Slice index 83
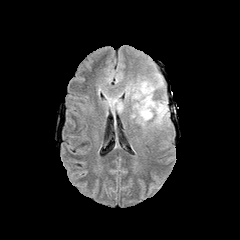
FLAIR MR.
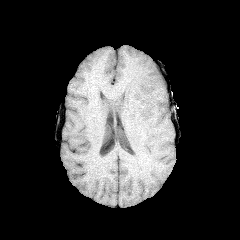
T1-weighted MR image of the same slice.
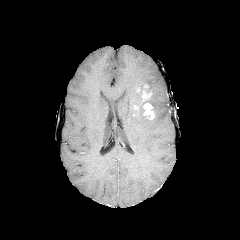
Post-contrast T1-weighted MRI.
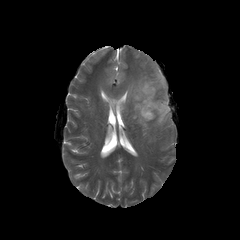
T2-weighted MR image.
Non-enhancing tumor core: x1=133, y1=86, x2=156, y2=119.
Edema: x1=104, y1=68, x2=169, y2=126; x1=131, y1=108, x2=150, y2=128.
Enhancing tumor: x1=143, y1=102, x2=153, y2=118.